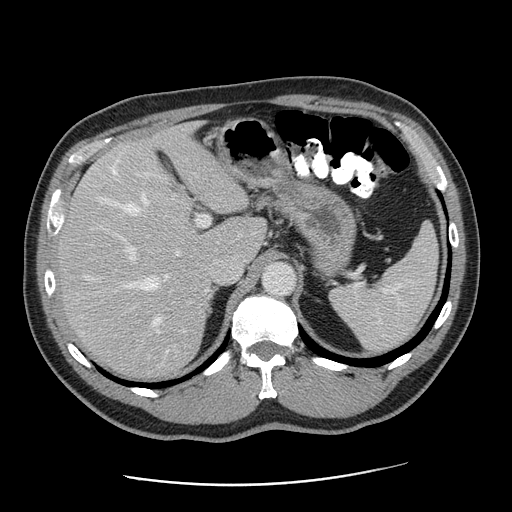 Liver. CT.
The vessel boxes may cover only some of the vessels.
Liver tumor — [99, 184, 108, 194], [165, 179, 181, 196].
Hepatic vessel — [196, 213, 210, 226], [90, 277, 103, 279], [153, 319, 159, 332], [143, 194, 149, 203], [166, 274, 168, 277], [98, 197, 117, 203], [121, 277, 157, 289], [183, 330, 184, 331], [175, 250, 180, 254], [127, 247, 136, 258], [202, 244, 247, 283], [112, 164, 116, 173], [119, 204, 138, 214].